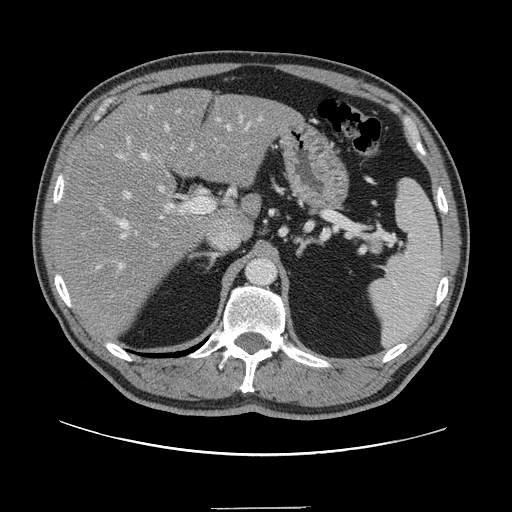

CT slice, Abdomen

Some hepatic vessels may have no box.
{"partial": true, "hepatic_vessel": {"n_total": 20, "boxes": ["l=190, t=145, r=192, b=150", "l=247, t=124, r=249, b=128", "l=160, t=187, r=163, b=191", "l=227, t=125, r=230, b=129", "l=118, t=264, r=123, b=270", "l=167, t=204, r=173, b=208", "l=166, t=126, r=168, b=130", "l=142, t=153, r=148, b=159", "l=259, t=117, r=262, b=120", "l=119, t=221, r=128, b=237", "l=118, t=155, r=125, b=158", "l=241, t=117, r=242, b=121", "l=178, t=191, r=215, b=214", "l=124, t=192, r=130, b=197", "l=128, t=138, r=129, b=143"]}}